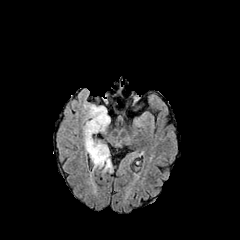
FLAIR MR image.
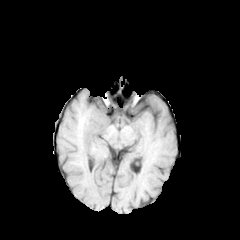
T1-weighted magnetic resonance.
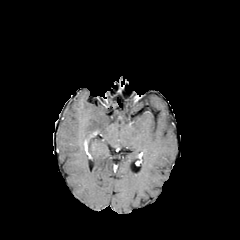
Post-contrast T1-weighted MR of the same slice.
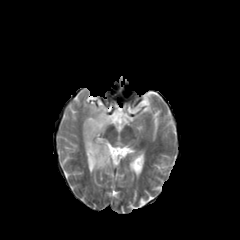
T2-weighted MRI of the same slice.
Head.
edema: (82, 100, 112, 172)